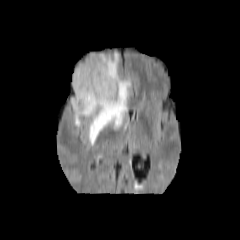
FLAIR MR image.
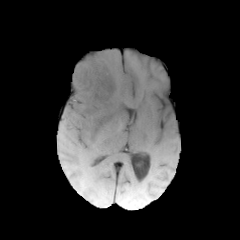
T1-weighted MR.
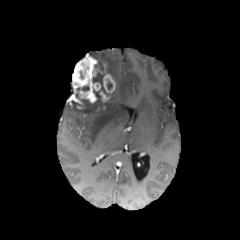
Same slice, post-contrast T1-weighted MR.
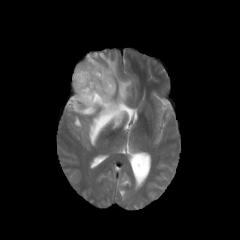
T2-weighted MR image of the same slice.
Brain
enhancing tumor: box(68, 54, 115, 110); box(99, 91, 109, 103) | edema: box(73, 53, 132, 144) | non-enhancing tumor core: box(89, 53, 108, 72); box(71, 72, 117, 114)